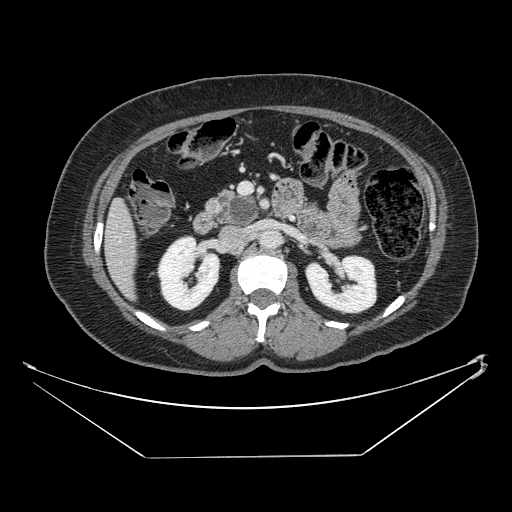 Computed tomography, 512x512

Annotated regions:
- pancreas: 206, 188, 259, 228
- pancreatic tumor: 230, 198, 255, 222